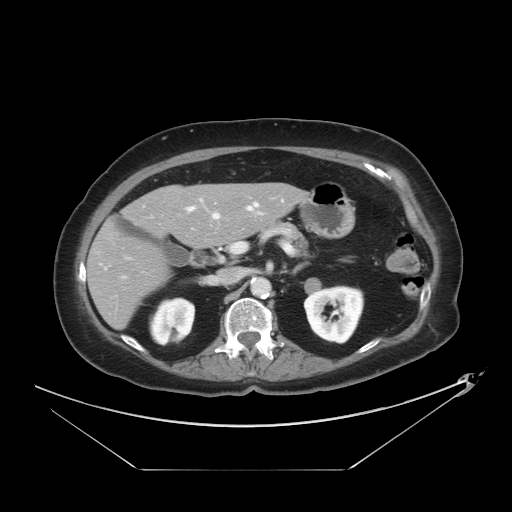
CT
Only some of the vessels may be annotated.
Hepatic vessel = {"x1": 212, "y1": 213, "x2": 219, "y2": 218}, {"x1": 247, "y1": 203, "x2": 261, "y2": 214}, {"x1": 123, "y1": 276, "x2": 125, "y2": 277}, {"x1": 104, "y1": 267, "x2": 106, "y2": 268}, {"x1": 200, "y1": 199, "x2": 202, "y2": 202}, {"x1": 186, "y1": 206, "x2": 194, "y2": 211}.